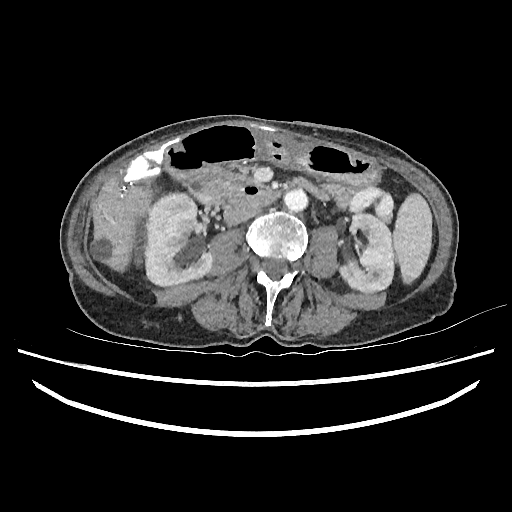

512x512 | CT scan slice
Annotated regions:
• kidney: (145,194,212,285), (340,214,393,292)
• focal liver lesion: (132,223,142,263), (91,240,111,259)
• liver: (92,178,150,271)